Image size 240x240 | Slice index 88
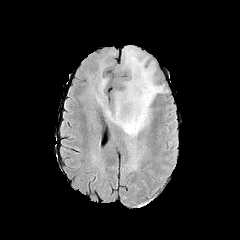
FLAIR MR image.
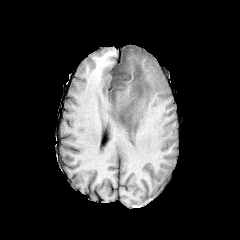
T1-weighted MR.
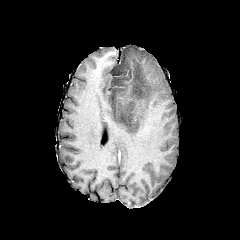
Post-contrast T1-weighted magnetic resonance of the same slice.
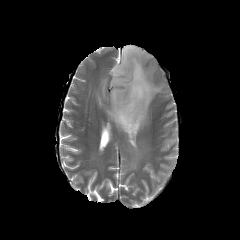
T2-weighted MR.
Non-enhancing tumor core at [116,104,132,121], [133,80,141,97].
Edema at [106,46,164,171].